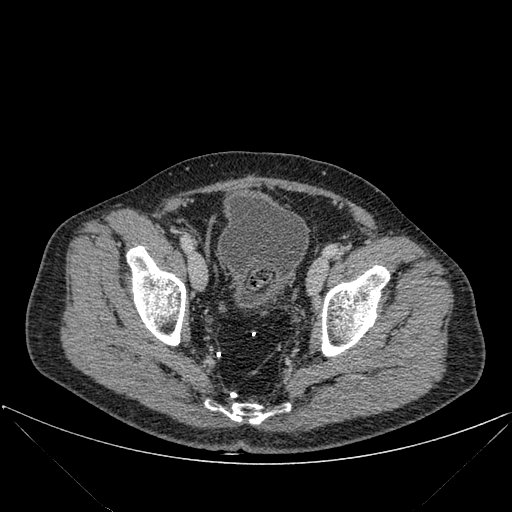

CT image

* urinary bladder: l=216, t=195, r=308, b=308
* bone: l=205, t=401, r=290, b=424; l=127, t=246, r=185, b=345; l=322, t=265, r=389, b=356